Image size 240x240, Brain
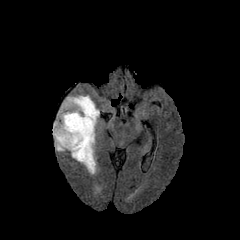
FLAIR MRI.
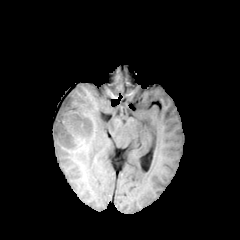
T1-weighted magnetic resonance.
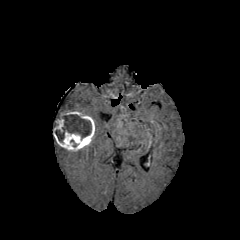
Post-contrast T1-weighted MR image of the same slice.
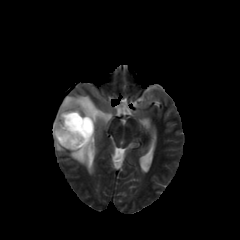
T2-weighted MRI.
<segmentation>
  <edema>[54, 93, 102, 174]</edema>
  <enhancing_tumor>[53, 108, 94, 150]</enhancing_tumor>
  <non-enhancing_tumor_core>[61, 97, 81, 111], [55, 114, 91, 142]</non-enhancing_tumor_core>
</segmentation>